240x240, Head
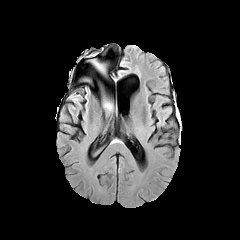
FLAIR MR.
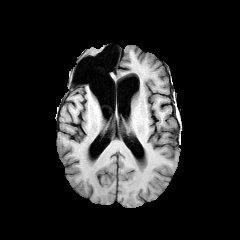
Same slice, T1-weighted magnetic resonance.
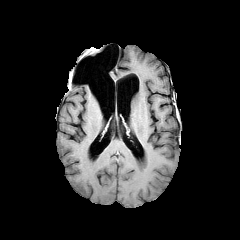
Post-contrast T1-weighted MR image of the same slice.
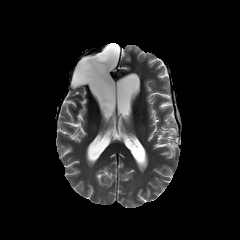
T2-weighted MR image.
<segmentation>
  <edema><box>102,100,113,113</box></edema>
</segmentation>